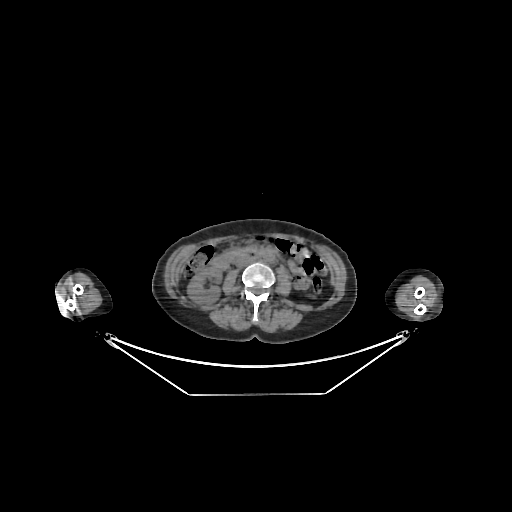
Computed tomography
The kidney lies within bbox(187, 267, 223, 306).